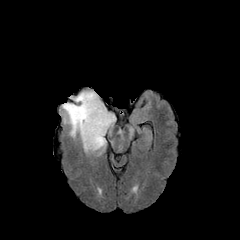
FLAIR MR image.
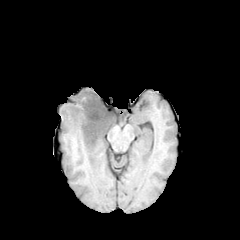
T1-weighted MR of the same slice.
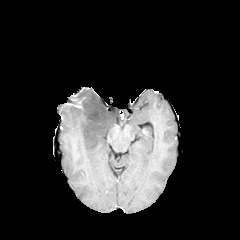
Post-contrast T1-weighted MRI of the same slice.
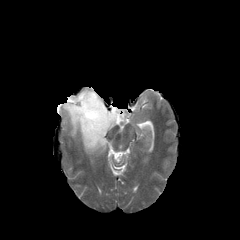
T2-weighted MR.
Head
Edema = (60, 90, 115, 155).
Non-enhancing tumor core = (66, 92, 106, 137).